Abdomen, Slice 34 of 92, CT slice 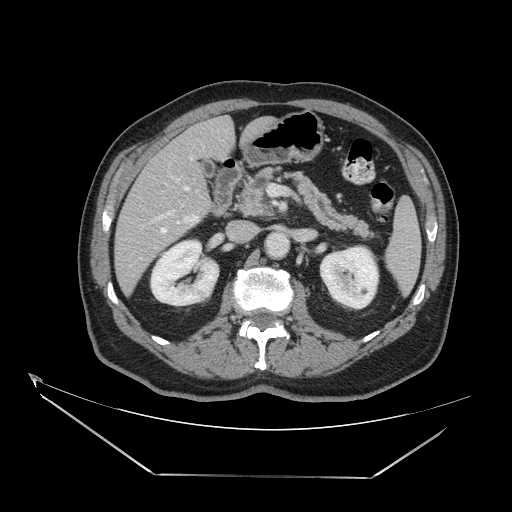

{"pancreas": ["(x1=240, y1=168, x2=276, y2=215)", "(x1=286, y1=173, x2=370, y2=237)"]}